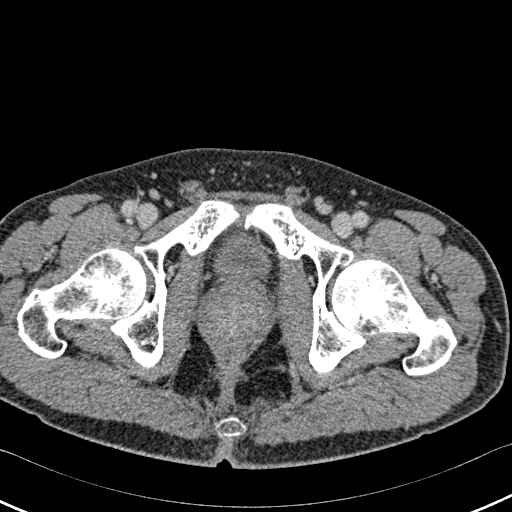

Computed tomography. Pelvis.
The urinary bladder lies within [213, 228, 271, 293]. 3 bone regions appear at [244, 204, 456, 374], [17, 201, 239, 367], [217, 417, 246, 435].